512x512 px; Computed tomography; Slice 319 of 771
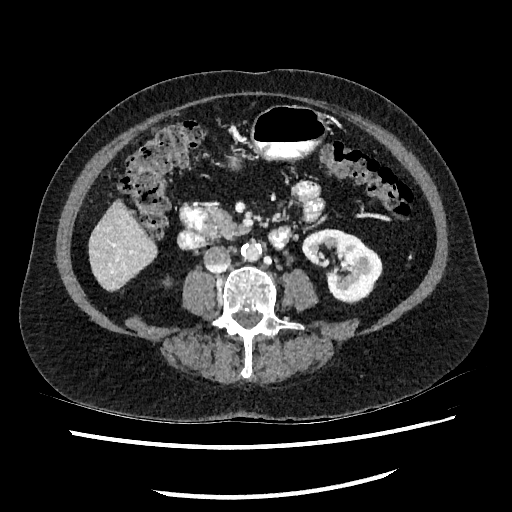
The liver is bounded by <box>89,202,154,290</box>. The kidney is bounded by <box>303,224,381,300</box>.